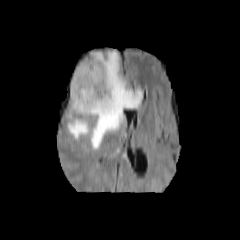
FLAIR magnetic resonance.
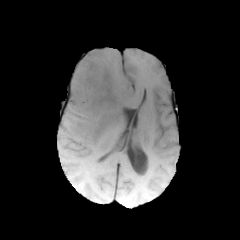
T1-weighted magnetic resonance.
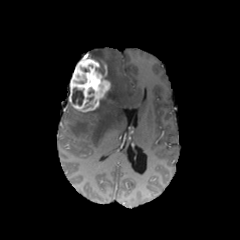
Same slice, post-contrast T1-weighted MR.
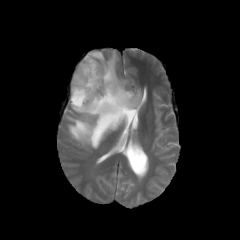
T2-weighted MRI.
Head; 240x240 px
Edema: 67, 50, 142, 149.
Non-enhancing tumor core: 88, 54, 106, 74; 104, 83, 112, 97; 72, 88, 83, 104.
Enhancing tumor: 68, 54, 110, 111.